Slice 32 of 44. MR. 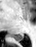 Posterior hippocampus at region(13, 34, 23, 41).